CT image. 512x512. Liver.
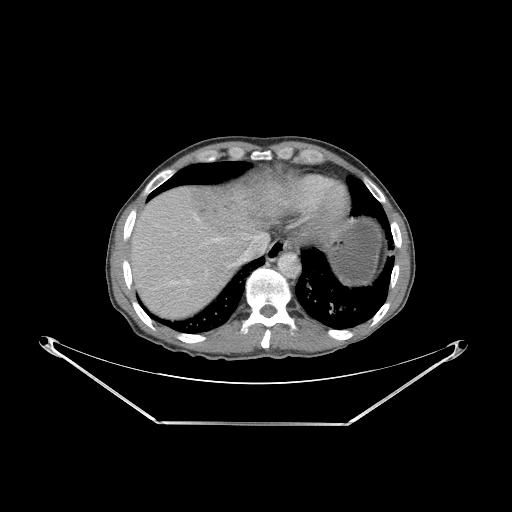
4 lung regions appear at l=162, t=258, r=263, b=332; l=344, t=174, r=393, b=249; l=295, t=255, r=394, b=328; l=150, t=162, r=249, b=198. 12 bone regions are bounded by l=133, t=302, r=154, b=329; l=124, t=211, r=135, b=239; l=252, t=152, r=268, b=158; l=366, t=181, r=384, b=201; l=243, t=269, r=294, b=347; l=123, t=261, r=131, b=288; l=391, t=265, r=398, b=287; l=391, t=222, r=401, b=247; l=145, t=173, r=166, b=192; l=371, t=303, r=388, b=325; l=329, t=330, r=352, b=339; l=178, t=334, r=205, b=342. The liver lies within l=132, t=181, r=269, b=318.